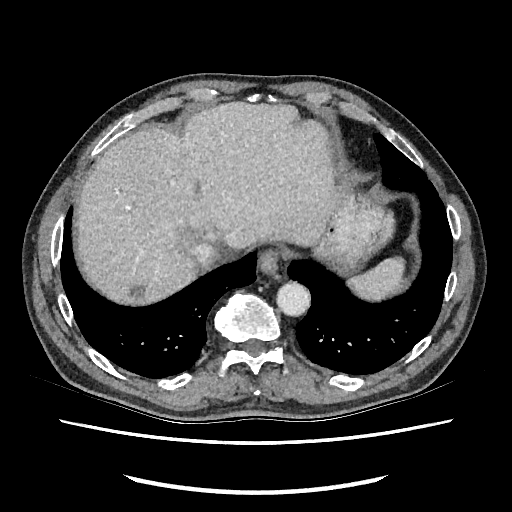 Abdomen; 512x512; CT image

liver: [78,103,331,301] | hepatic lesion: [176,225,204,254], [194,182,200,195], [129,285,143,299], [270,214,280,225]